Abdomen, Slice 176 of 422, CT scan slice 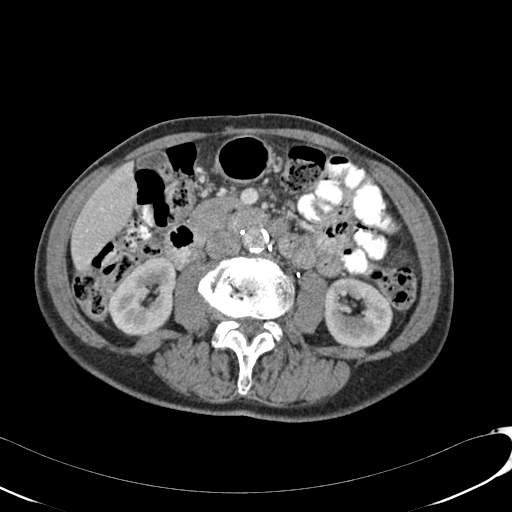
Liver at (72, 162, 136, 272).
Kidney at (108, 256, 175, 334), (325, 279, 391, 347).